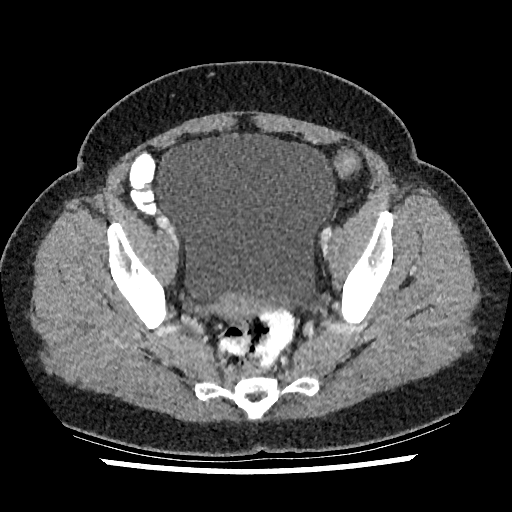
Computed tomography | Lower abdomen

{"urinary_bladder": ["left=155, top=132, right=335, bottom=316"]}